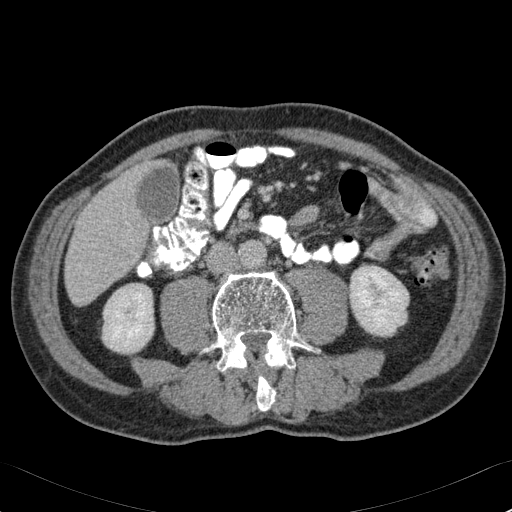 CT image | Image size 512x512
* kidney: left=102, top=284, right=153, bottom=352; left=350, top=266, right=408, bottom=336
* liver: left=65, top=177, right=148, bottom=304; left=122, top=162, right=146, bottom=188